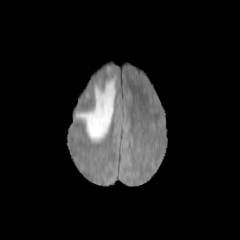
FLAIR MR image.
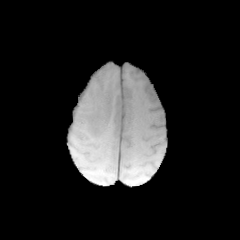
T1-weighted MR image.
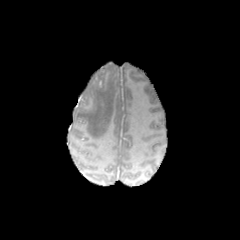
Same slice, post-contrast T1-weighted magnetic resonance.
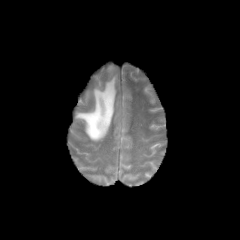
T2-weighted MR.
Image size 240x240, Brain
{"edema": ["x1=76 y1=75 x2=116 y2=142"]}